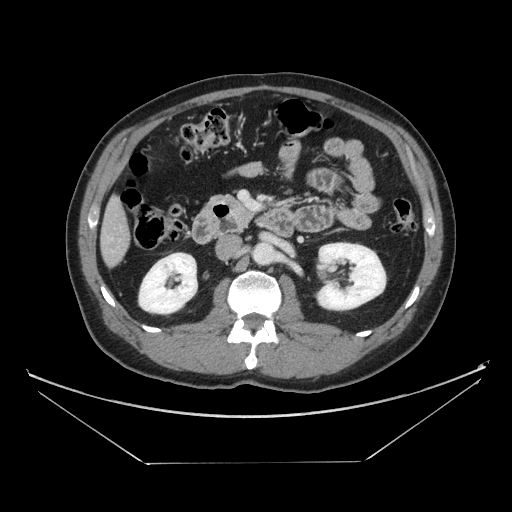 Abdomen, CT
Pancreas: bounding box (232,206,252,227).
Pancreatic tumor: bounding box (232,201,244,216).